512x512 px, CT slice

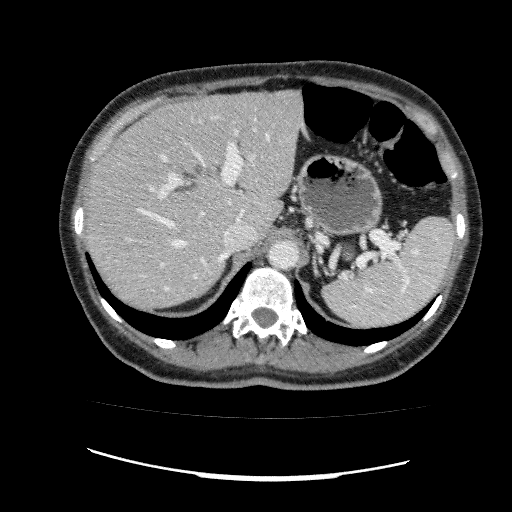 <segmentation>
  <liver>84,90,309,308</liver>
</segmentation>